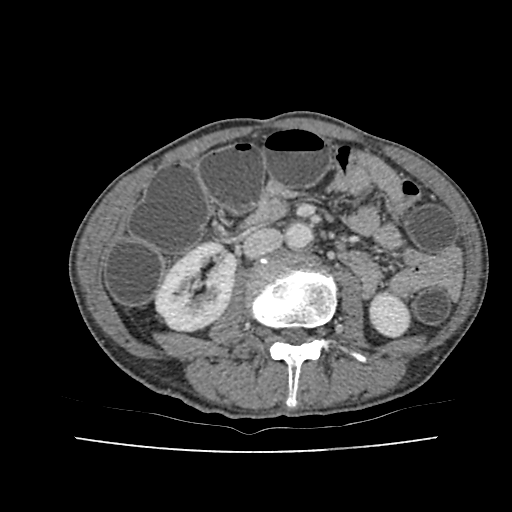
CT image.
kidney: region(156, 243, 235, 330); region(370, 294, 408, 336)